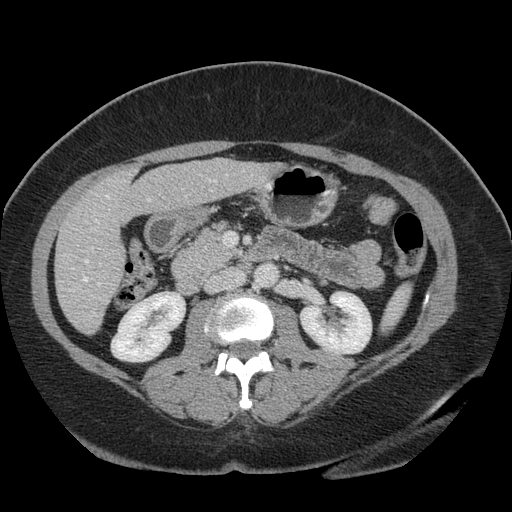

CT slice

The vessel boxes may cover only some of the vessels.
hepatic_vessel:
  - box(148, 199, 150, 201)
  - box(96, 220, 98, 222)
  - box(208, 179, 216, 182)
  - box(98, 283, 100, 285)
  - box(85, 260, 88, 262)
  - box(83, 278, 87, 281)